FLAIR MRI.
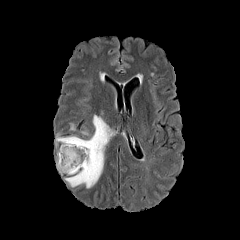
T1-weighted magnetic resonance.
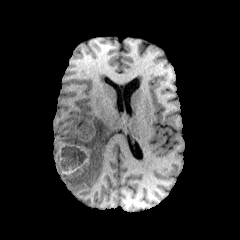
Post-contrast T1-weighted MR.
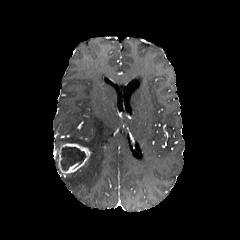
T2-weighted magnetic resonance.
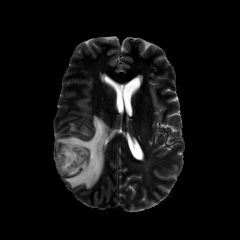
The edema is located at box(55, 115, 113, 189). The enhancing tumor is located at box(57, 143, 90, 174). 2 non-enhancing tumor core regions are bounded by box(60, 146, 86, 171); box(54, 150, 63, 173).